FLAIR MRI.
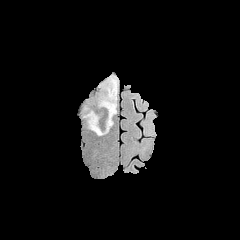
T1-weighted magnetic resonance.
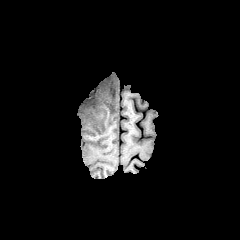
Post-contrast T1-weighted magnetic resonance.
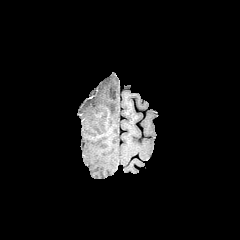
T2-weighted magnetic resonance.
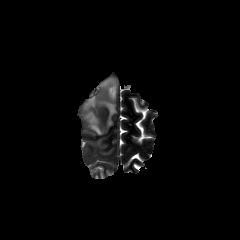
Brain
edema: [x1=83, y1=111, x2=109, y2=135], [x1=98, y1=75, x2=118, y2=126] | non-enhancing tumor core: [x1=104, y1=81, x2=115, y2=92]